MR; Field of view 34x49 mm; Medial temporal lobe 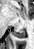

- posterior hippocampus: 13 30 25 38